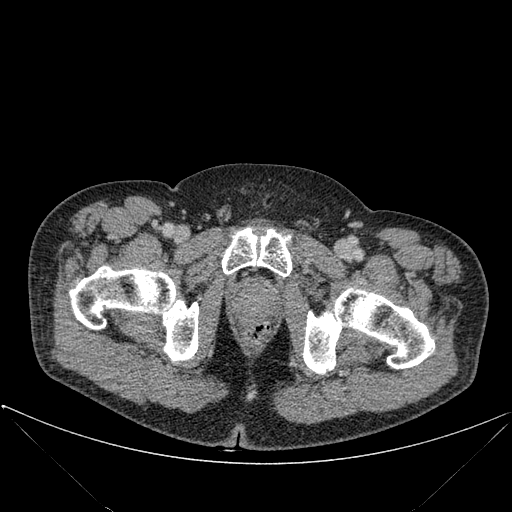 CT scan slice.
Segmented structures:
• bone: l=222, t=228, r=291, b=276; l=303, t=288, r=434, b=373; l=69, t=266, r=198, b=360